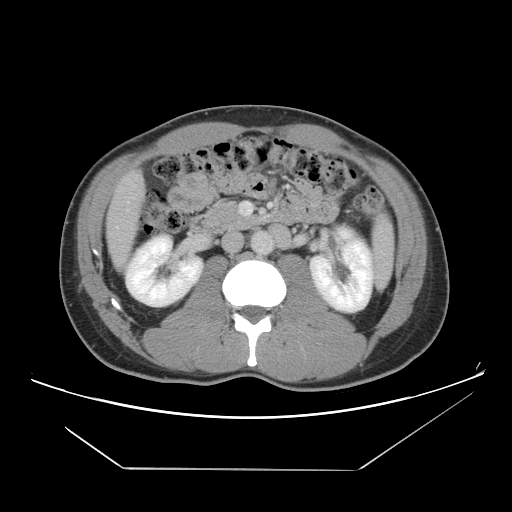
512x512. CT image. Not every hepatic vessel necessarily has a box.
The hepatic vessel lies within rect(117, 226, 118, 228).